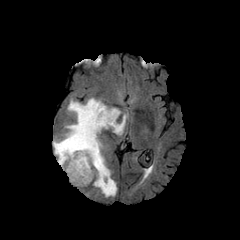
FLAIR MR image.
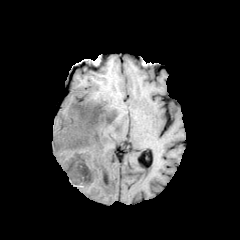
T1-weighted MRI.
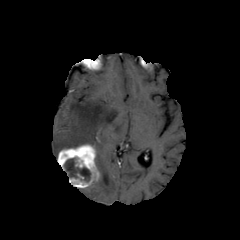
Same slice, post-contrast T1-weighted MR image.
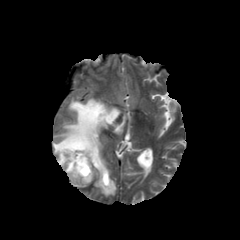
T2-weighted magnetic resonance.
non-enhancing tumor core: [65,159,90,180] | enhancing tumor: [57,144,100,187] | edema: [52,97,128,197]